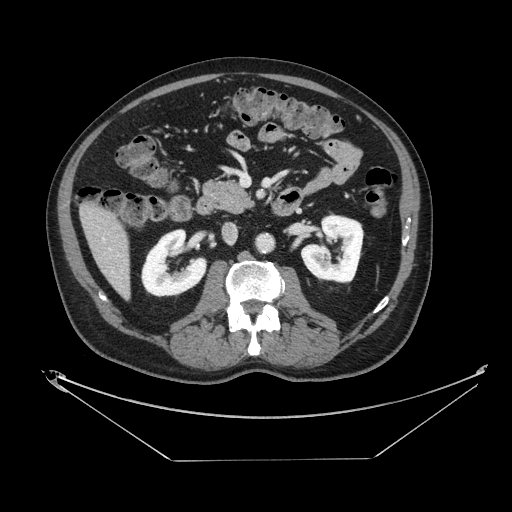 CT slice
Findings:
- pancreas: 210:181:252:213